FLAIR MR image.
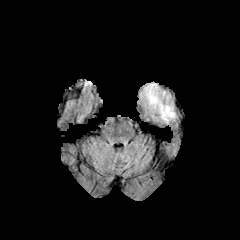
T1-weighted MR image.
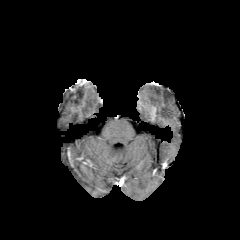
Post-contrast T1-weighted MRI.
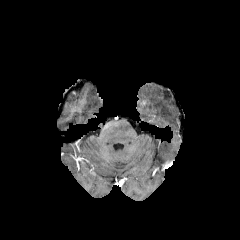
T2-weighted MRI.
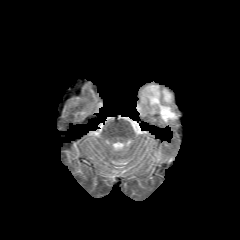
Brain
The edema is located at left=140, top=83, right=176, bottom=123.